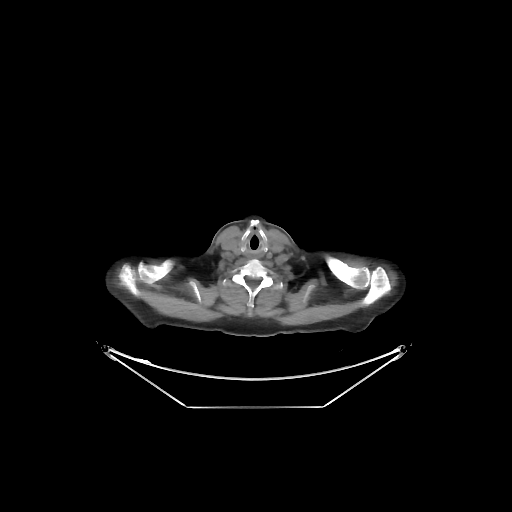 512x512 px | Computed tomography | Thorax
Lung = region(250, 235, 258, 249).
Bone = region(232, 259, 272, 308); region(120, 266, 140, 295); region(138, 260, 171, 282); region(327, 257, 389, 304).